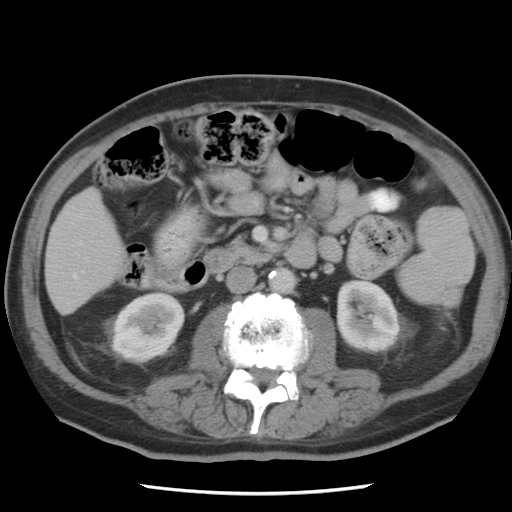 Image size 512x512; CT slice
Annotated regions:
- pancreas: (230,238,271,262)